CT image 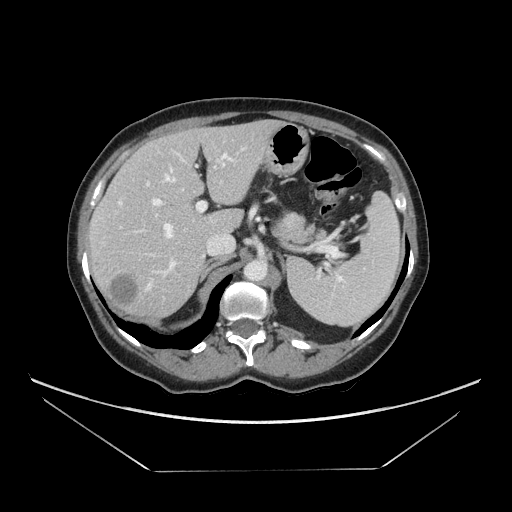

The pancreatic tumor lies within box=[283, 212, 305, 230]. The pancreas appears at box=[273, 210, 326, 244].